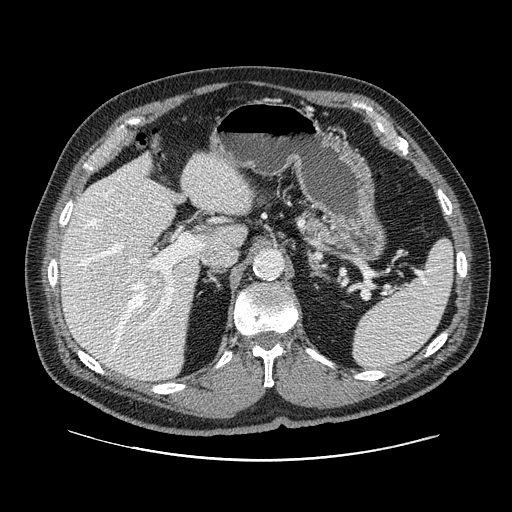
Image size 512x512; CT image

The pancreas is at [297,210,383,257].